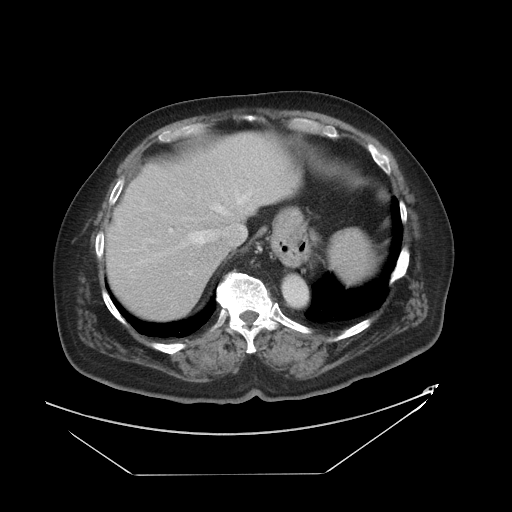
Liver. CT image. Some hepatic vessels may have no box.
Hepatic vessel — [x1=234, y1=191, x2=247, y2=204], [x1=186, y1=230, x2=215, y2=244], [x1=183, y1=218, x2=192, y2=219], [x1=162, y1=213, x2=164, y2=215], [x1=213, y1=205, x2=222, y2=212].